Slice index 38, Brain, Image size 240x240, Field of view 240 mm wide, 1.00 mm slice spacing
FLAIR MR.
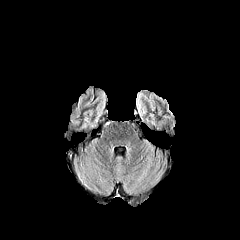
T1-weighted MR image.
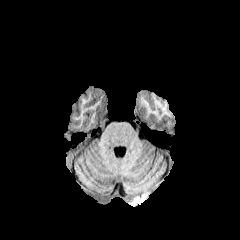
Post-contrast T1-weighted MRI.
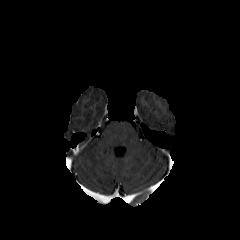
T2-weighted MR image.
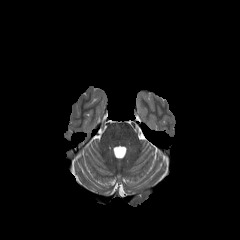
<segmentation>
  <edema>x1=139 y1=91 x2=149 y2=125</edema>
</segmentation>